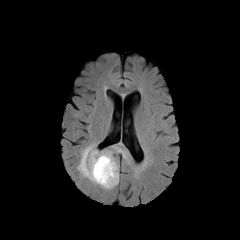
FLAIR MRI.
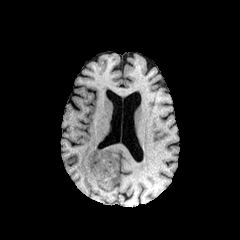
T1-weighted MR.
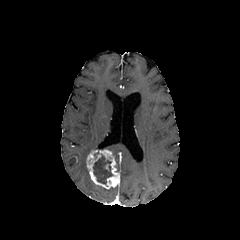
Same slice, post-contrast T1-weighted MRI.
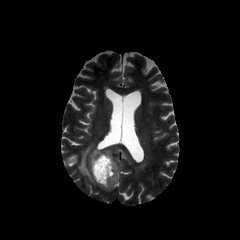
T2-weighted MRI.
non-enhancing tumor core: (x1=92, y1=153, x2=112, y2=184) | edema: (x1=77, y1=143, x2=96, y2=185), (x1=112, y1=145, x2=130, y2=164) | enhancing tumor: (x1=86, y1=149, x2=120, y2=188)